Abdomen | CT scan slice | Slice 280/826 | Image size 512x512 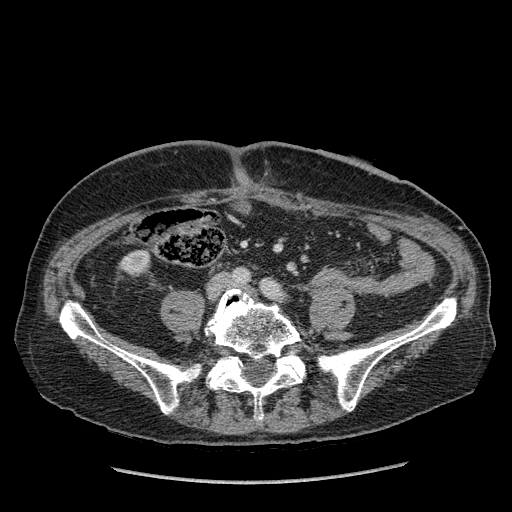 Annotated regions:
- kidney: [x1=121, y1=250, x2=149, y2=273]